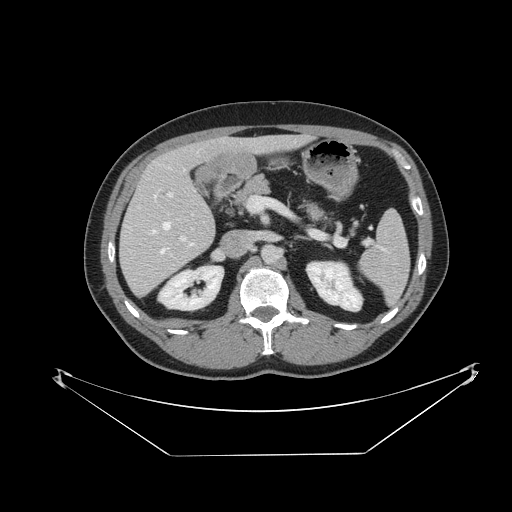

Abdomen | CT slice

Spleen: bounding box (360, 211, 409, 303).